Head.
FLAIR MR.
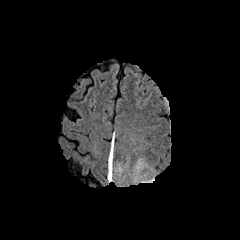
T1-weighted MR.
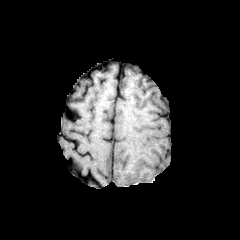
Post-contrast T1-weighted MRI.
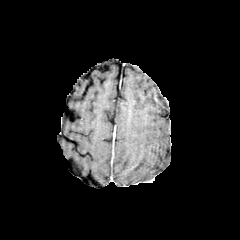
T2-weighted MRI.
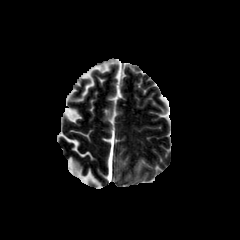
Findings:
• edema: bbox(107, 140, 113, 181)